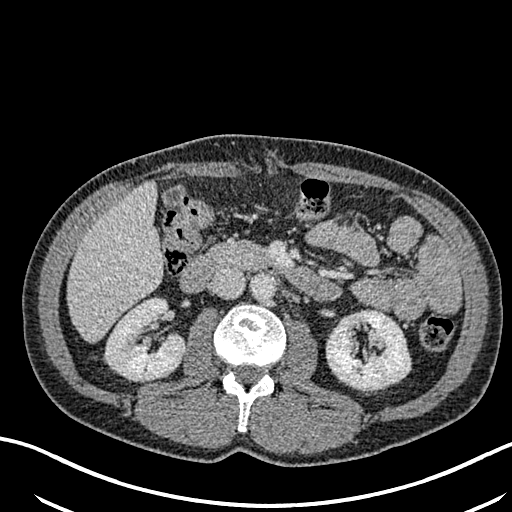

Liver. CT image. 512x512 px. 2 kidney regions are located at (x1=326, y1=311, x2=410, y2=388), (x1=105, y1=299, x2=184, y2=379). The liver is at (x1=68, y1=181, x2=162, y2=341). The liver lesion is located at (x1=78, y1=323, x2=93, y2=336).